Head, 240x240 px
FLAIR MRI.
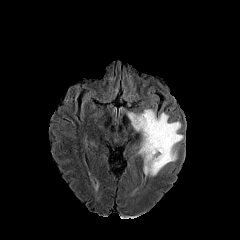
T1-weighted MR image.
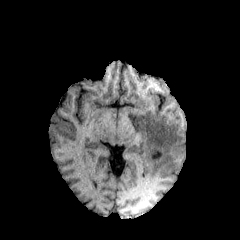
Post-contrast T1-weighted MR image.
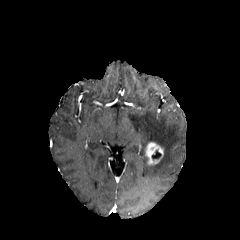
T2-weighted magnetic resonance.
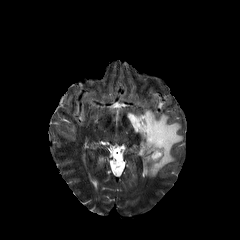
Edema = (x1=128, y1=109, x2=182, y2=178).
Non-enhancing tumor core = (x1=151, y1=150, x2=161, y2=159).
Enhancing tumor = (x1=144, y1=141, x2=164, y2=166).